Head | Image size 240x240
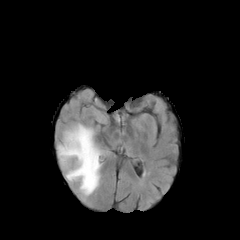
FLAIR MRI.
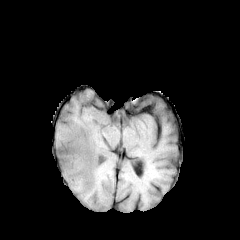
T1-weighted magnetic resonance.
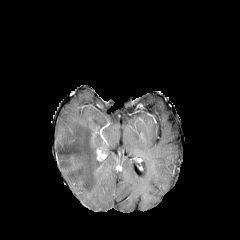
Post-contrast T1-weighted MR.
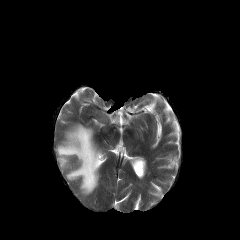
Same slice, T2-weighted MRI.
edema:
  - x1=57, y1=124, x2=101, y2=195